CT slice; Abdomen 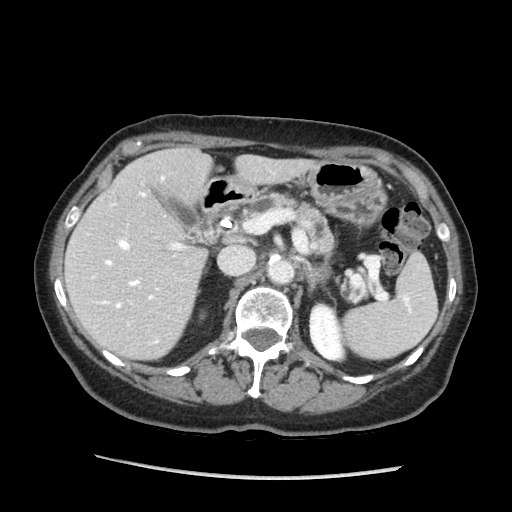
The pancreas is at left=246, top=193, right=333, bottom=256.